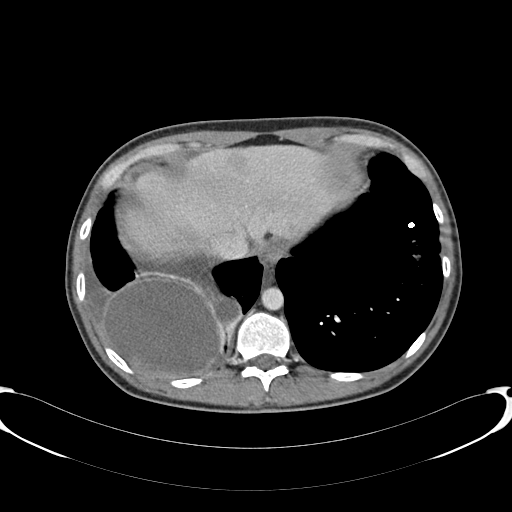

CT. Image size 512x512. Liver = 133,147,346,246.
Liver lesion = 228,153,247,172.